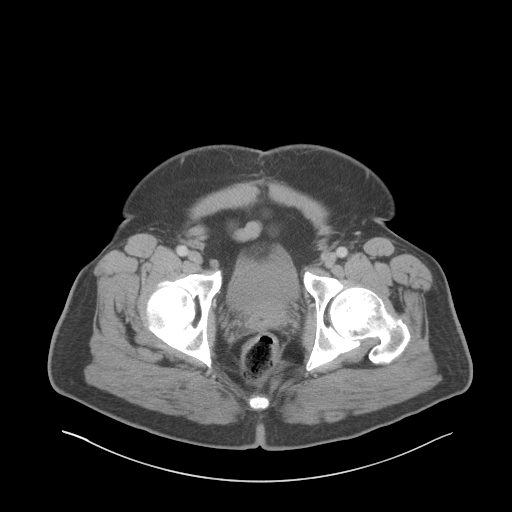 Computed tomography; Pelvis; Image size 512x512
{"urinary_bladder": ["bbox(230, 263, 298, 310)"]}